CT, Field of view 401x401 mm

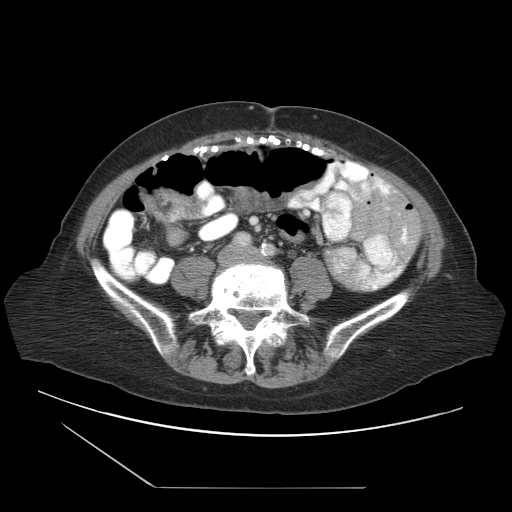
Colon tumor: bounding box region(139, 188, 198, 222).